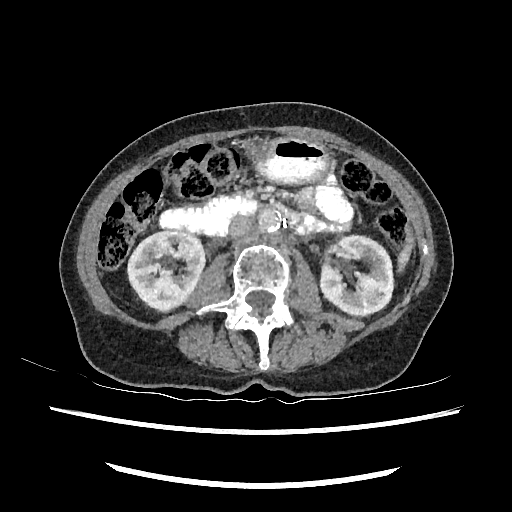 Image size 512x512, Computed tomography
Kidney: x1=321 y1=236 x2=392 y2=314, x1=128 y1=228 x2=204 y2=309.